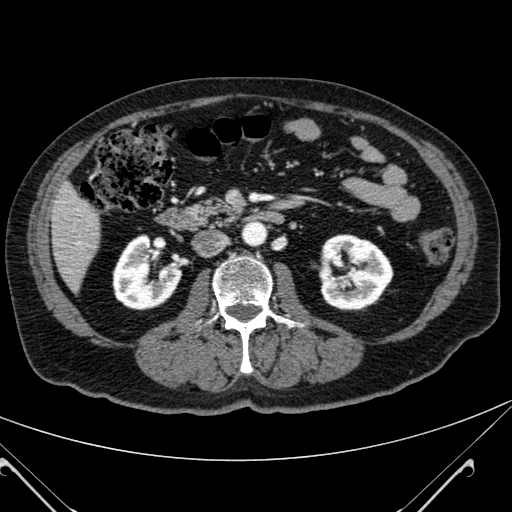

CT slice; Liver

liver: [x1=51, y1=184, x2=97, y2=290] | kidney: [x1=114, y1=236, x2=180, y2=308], [x1=320, y1=235, x2=391, y2=308]